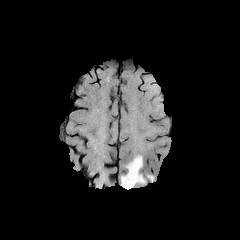
FLAIR MR.
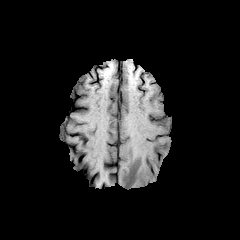
Same slice, T1-weighted MR image.
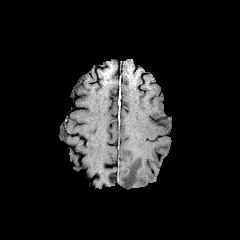
Post-contrast T1-weighted MRI of the same slice.
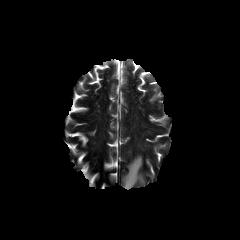
T2-weighted MR image.
Brain.
The edema is at 121 156 145 189.